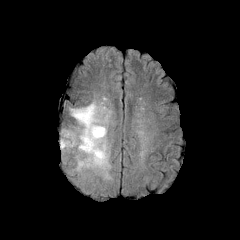
FLAIR MRI.
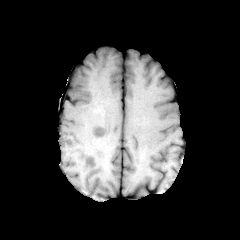
T1-weighted magnetic resonance.
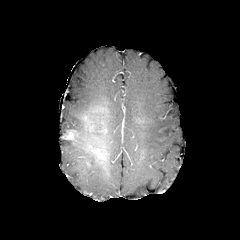
Post-contrast T1-weighted MR.
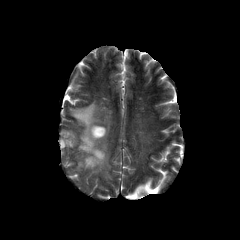
T2-weighted magnetic resonance of the same slice.
240x240
<segmentation>
  <non-enhancing_tumor_core>86 145 108 165, 92 126 106 135, 62 129 78 145, 82 115 91 124</non-enhancing_tumor_core>
  <edema>60 94 112 179</edema>
</segmentation>